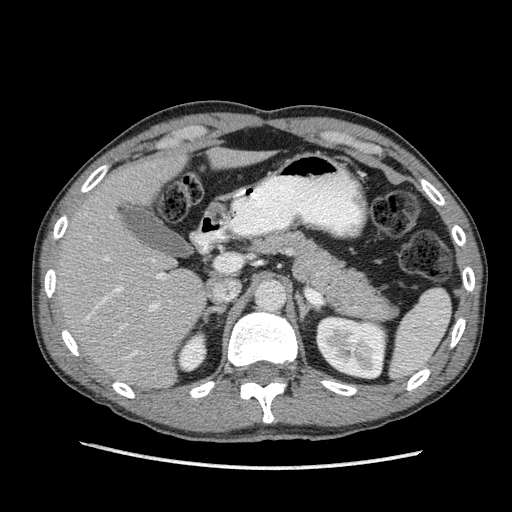
CT slice

Annotated regions:
- kidney: region(180, 337, 203, 369); region(317, 318, 384, 377)
- liver: region(206, 146, 269, 169); region(52, 150, 209, 390)